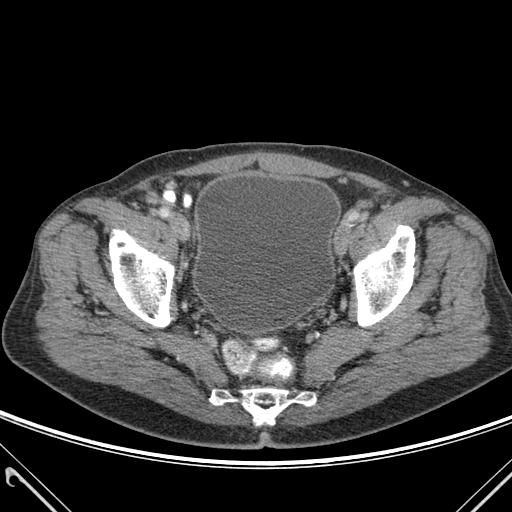

Image size 512x512 | Pelvis | CT image
Bone: 354,225,414,326; 209,390,234,404; 109,230,173,326; 242,389,315,424.
Urinary bladder: 196,176,338,323.